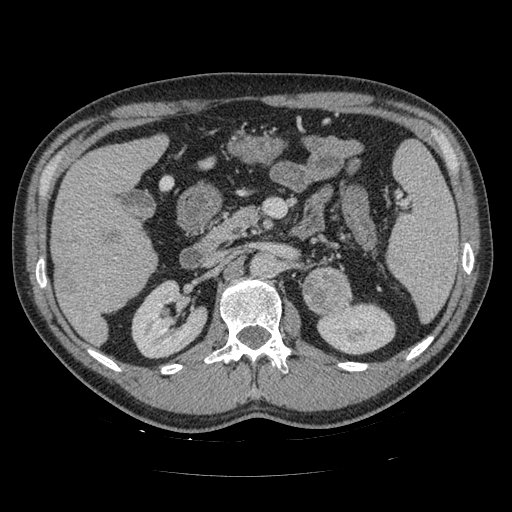 Abdomen; CT

pancreas:
  - box(222, 207, 258, 236)
pancreatic_tumor:
  - box(303, 267, 351, 314)